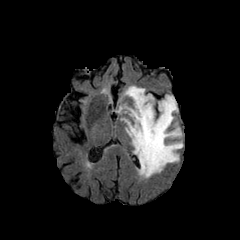
FLAIR MR.
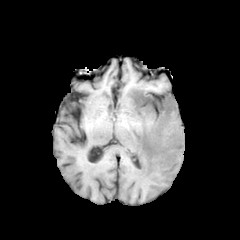
T1-weighted MR of the same slice.
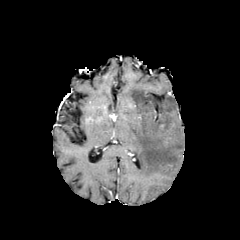
Post-contrast T1-weighted MR image.
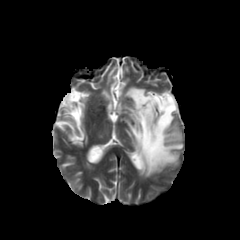
Same slice, T2-weighted MR image.
Head
Segmented structures:
- edema: [113,85,183,177]